Head, Slice index 72, Field of view 240x240 mm
FLAIR MRI.
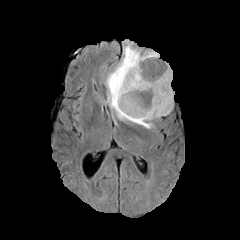
T1-weighted magnetic resonance.
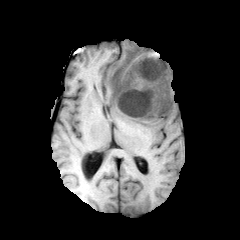
Post-contrast T1-weighted MRI.
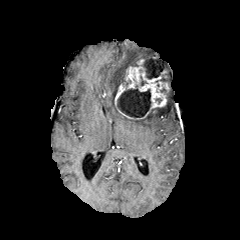
T2-weighted MRI.
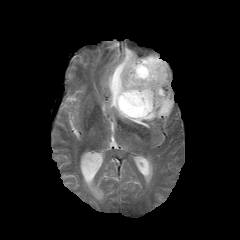
Findings:
* non-enhancing tumor core: x1=143, y1=59, x2=166, y2=78; x1=117, y1=85, x2=151, y2=117
* enhancing tumor: x1=113, y1=58, x2=170, y2=120
* edema: x1=104, y1=43, x2=172, y2=128